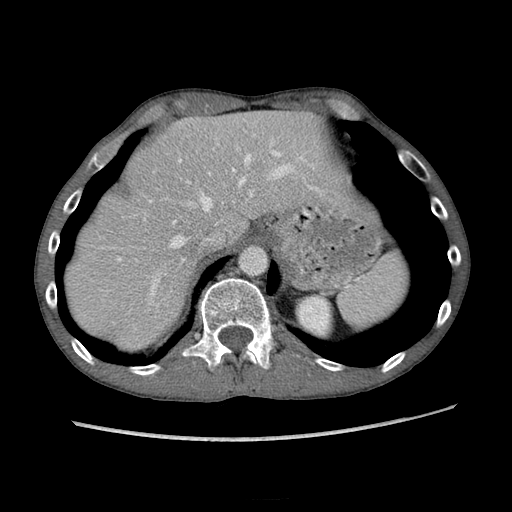
512x512 px; CT
Kidney = (left=299, top=297, right=328, bottom=333).
Liver = (left=66, top=109, right=372, bottom=351).